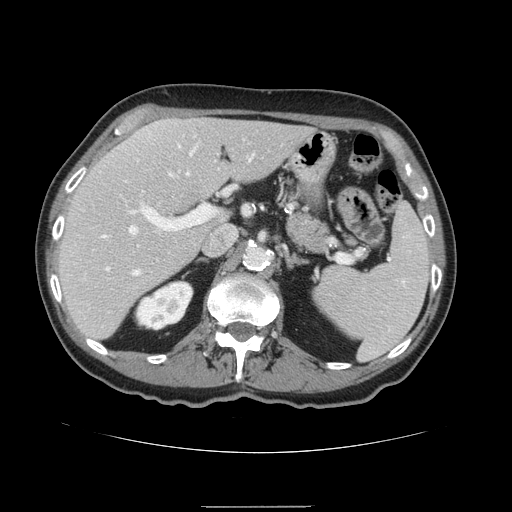 Abdomen | CT image | 512x512

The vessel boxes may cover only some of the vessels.
Hepatic vessel: 187:172:189:173, 190:147:196:153, 208:252:212:254, 248:153:254:160, 103:235:106:236, 131:210:135:212, 106:267:109:269, 133:270:139:274, 141:205:237:247, 169:172:173:174, 129:226:137:233.